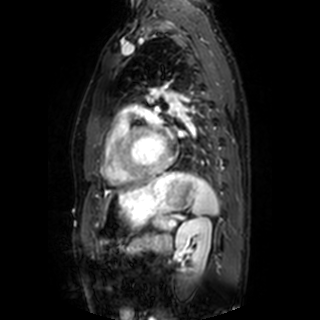
MRI slice; Heart
2 left atrium regions appear at [x1=177, y1=130, x2=185, y2=136], [x1=147, y1=131, x2=165, y2=154].